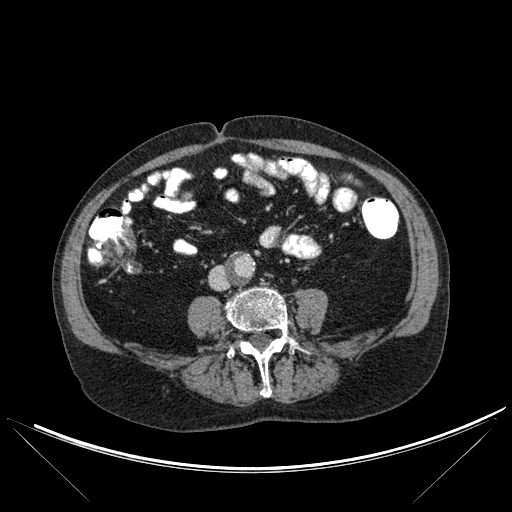 CT scan slice. Image size 512x512.

The bone is at bbox(226, 288, 298, 396).